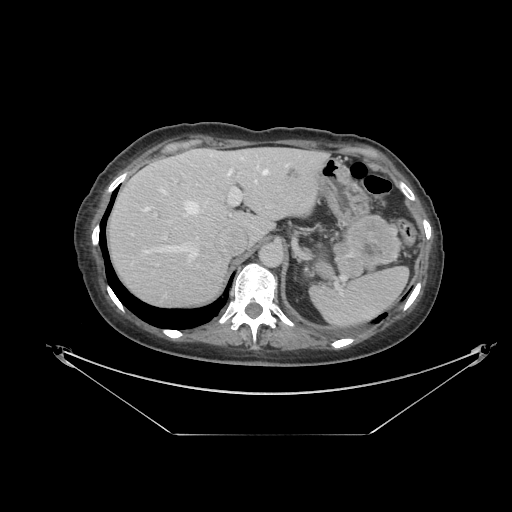
512x512; CT scan slice
pancreas:
  - 334:217:398:278
pancreatic_tumor:
  - 347:215:399:257